Abdomen. Field of view 378x378 mm. Slice index 476. Computed tomography. 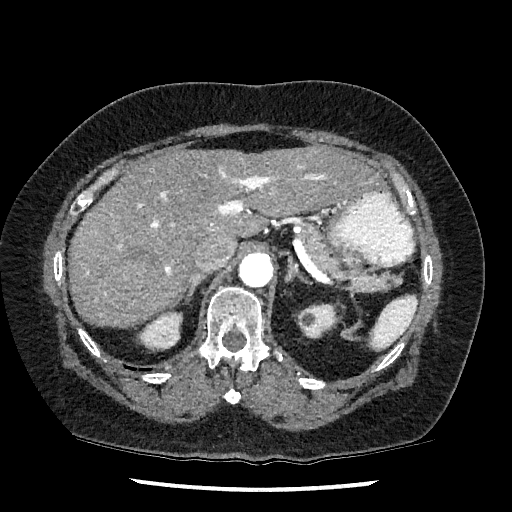 {"liver": [{"x1": 67, "y1": 148, "x2": 384, "y2": 326}], "kidney": [{"x1": 140, "y1": 313, "x2": 181, "y2": 348}, {"x1": 308, "y1": 305, "x2": 335, "y2": 336}]}